CT slice 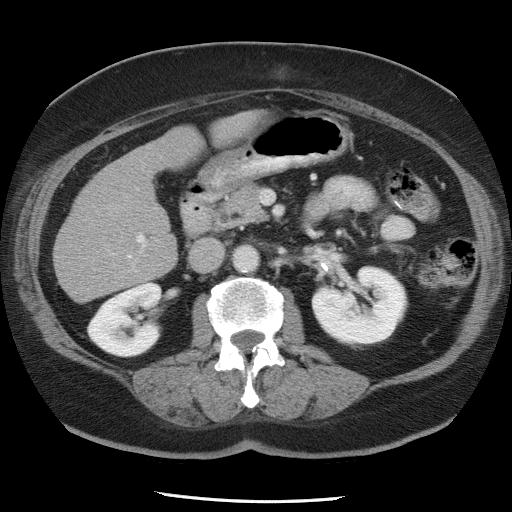

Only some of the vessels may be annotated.
hepatic_vessel:
  - 138,236,143,240